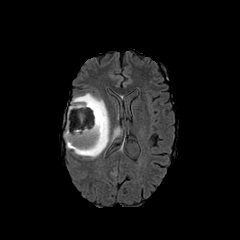
FLAIR MRI.
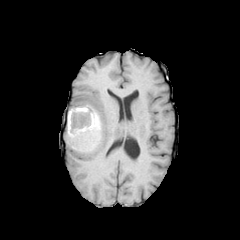
Same slice, T1-weighted magnetic resonance.
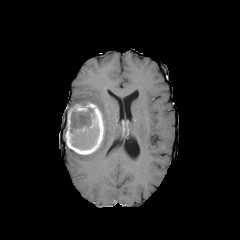
Post-contrast T1-weighted MR image.
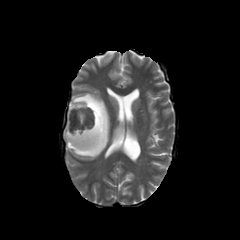
Same slice, T2-weighted MR image.
Head
2 edema regions are bounded by (69, 92, 110, 159), (111, 126, 121, 141). 2 enhancing tumor regions are bounded by (79, 136, 90, 144), (65, 103, 104, 154). 2 non-enhancing tumor core regions appear at (78, 100, 92, 107), (70, 107, 95, 147).